Brain; Slice 55/155
FLAIR magnetic resonance.
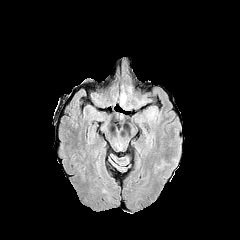
T1-weighted MR.
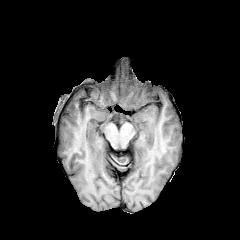
Post-contrast T1-weighted magnetic resonance.
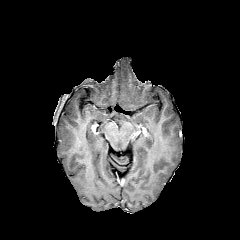
T2-weighted MR.
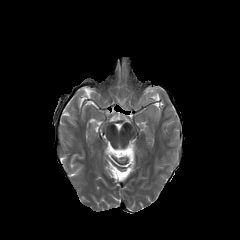
2 edema regions appear at bbox(145, 106, 157, 120); bbox(120, 90, 127, 107).